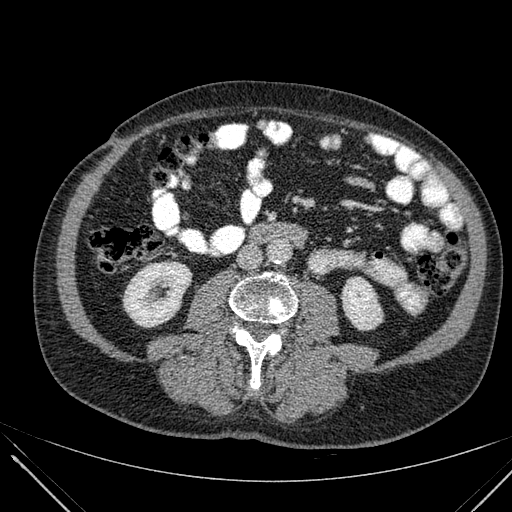
Abdomen | CT
<segmentation>
  <kidney>[x1=124, y1=262, x2=190, y2=326], [x1=342, y1=277, x2=382, y2=329]</kidney>
</segmentation>